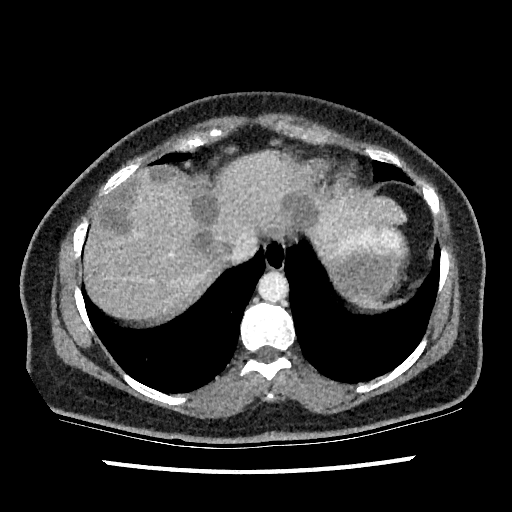

Liver. CT.
Liver: bounding box bbox(207, 153, 404, 248); bbox(84, 167, 231, 320).
Liver lesion: bounding box bbox(186, 177, 230, 257); bbox(151, 168, 174, 183); bbox(98, 185, 136, 233); bbox(283, 193, 314, 226).